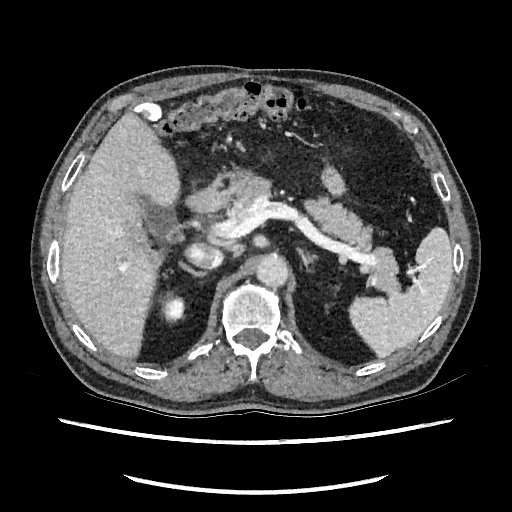 Liver, CT image
The focal liver lesion appears at (x1=131, y1=224, x2=158, y2=265). The kidney lies within (x1=162, y1=297, x2=184, y2=321). The liver appears at (x1=64, y1=115, x2=178, y2=356).